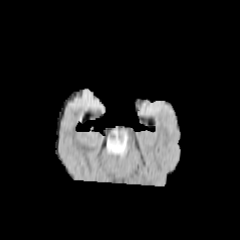
FLAIR MR image.
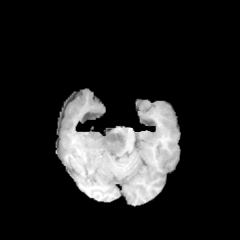
T1-weighted MR of the same slice.
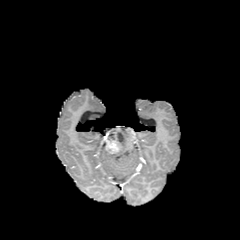
Post-contrast T1-weighted MR.
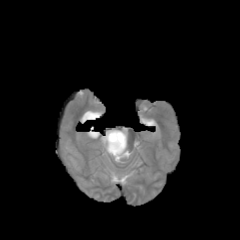
T2-weighted MR.
Image size 240x240
non-enhancing tumor core: box=[116, 133, 123, 154]; box=[105, 129, 116, 137] | enhancing tumor: box=[105, 134, 120, 154] | edema: box=[111, 127, 127, 156]